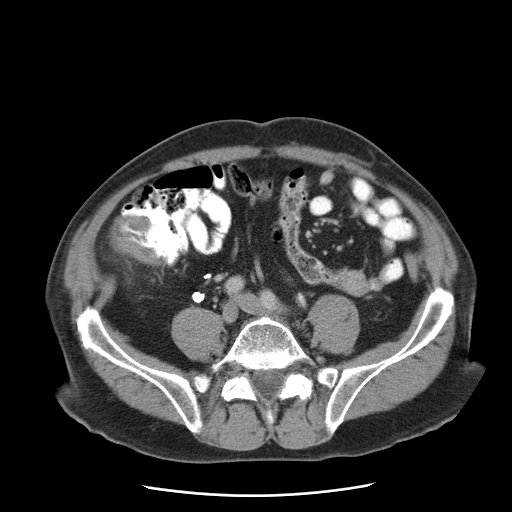 CT
Colon tumor: l=109, t=213, r=158, b=264.